Image width 460 mm | 512x512 px | Abdomen | CT image
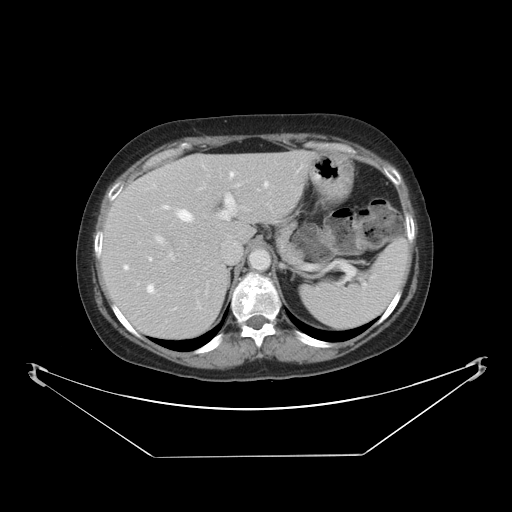
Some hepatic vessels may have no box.
Hepatic vessel — 163 205 168 208, 221 195 234 219, 149 258 151 260, 147 284 153 292, 156 236 162 241, 178 209 192 221, 230 172 233 176, 124 265 128 269, 264 182 267 186.